512x512; Computed tomography

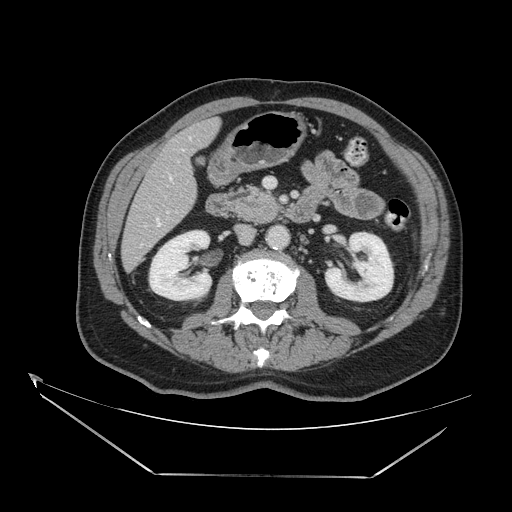 pancreas: x1=229, y1=186, x2=278, y2=222 | pancreatic tumor: x1=246, y1=197, x2=272, y2=216